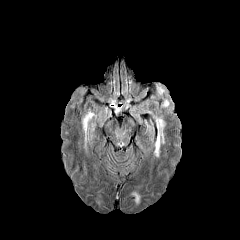
FLAIR MR image.
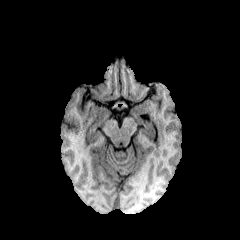
T1-weighted MR image of the same slice.
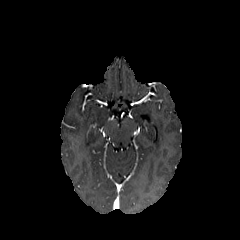
Same slice, post-contrast T1-weighted MRI.
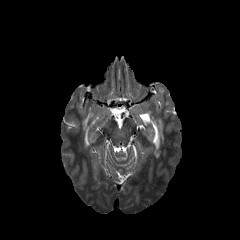
T2-weighted MRI of the same slice.
Brain
2 edema regions are bounded by l=82, t=109, r=96, b=141; l=154, t=119, r=164, b=158.